Slice 29/40, CT slice, Field of view 449 mm wide, 5.00 mm slice spacing
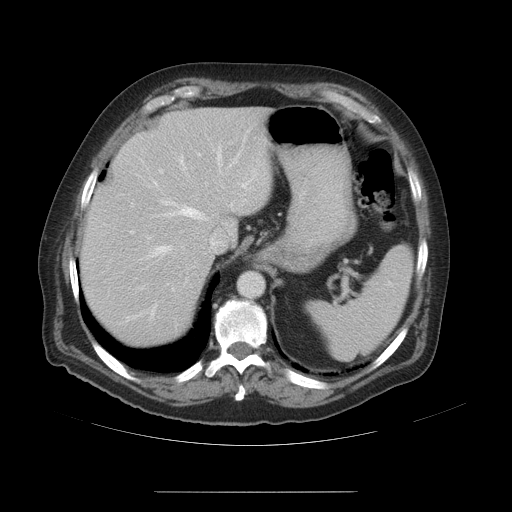
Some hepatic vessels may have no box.
Annotated regions:
- hepatic vessel (largest 15 of 23): box=[233, 147, 242, 162]; box=[127, 313, 141, 320]; box=[179, 155, 186, 169]; box=[242, 183, 249, 188]; box=[251, 169, 256, 179]; box=[198, 153, 200, 155]; box=[151, 307, 155, 317]; box=[161, 198, 170, 204]; box=[130, 204, 133, 206]; box=[216, 147, 221, 166]; box=[154, 181, 156, 185]; box=[164, 205, 206, 219]; box=[149, 246, 171, 259]; box=[159, 169, 162, 172]; box=[185, 278, 186, 282]